FLAIR MRI.
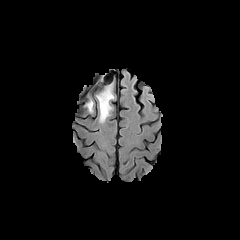
T1-weighted magnetic resonance.
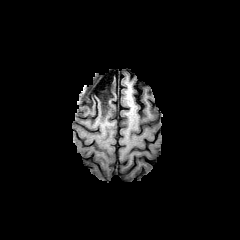
Post-contrast T1-weighted MRI.
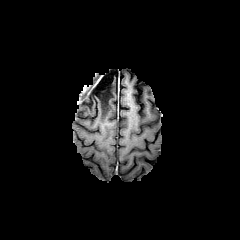
T2-weighted MRI.
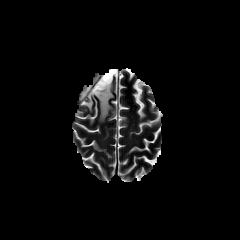
Image size 240x240; Brain
<segmentation>
  <edema>rect(86, 90, 97, 112); rect(99, 84, 113, 121)</edema>
  <non-enhancing_tumor_core>rect(97, 114, 106, 125); rect(94, 83, 111, 101)</non-enhancing_tumor_core>
</segmentation>